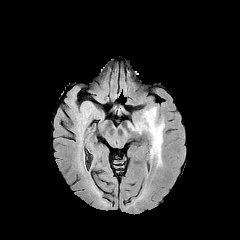
FLAIR MR image.
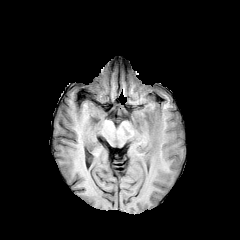
T1-weighted MR of the same slice.
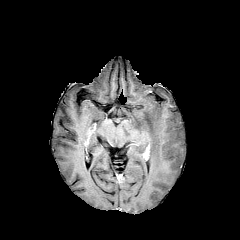
Same slice, post-contrast T1-weighted MR image.
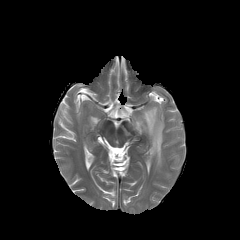
T2-weighted MR image.
Brain, 240x240 px
edema: rect(131, 105, 164, 166)